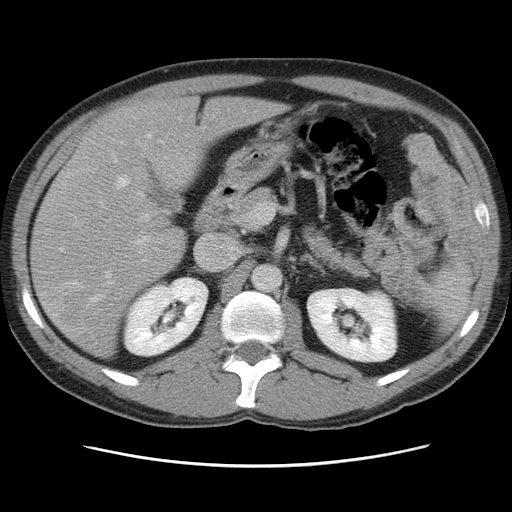
CT slice
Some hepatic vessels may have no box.
{"liver_tumor": ["box(100, 117, 124, 130)"], "hepatic_vessel": ["box(143, 259, 145, 261)", "box(106, 271, 111, 284)", "box(112, 153, 116, 162)", "box(116, 175, 129, 188)", "box(135, 237, 149, 244)", "box(147, 134, 151, 137)", "box(66, 281, 81, 287)", "box(121, 142, 123, 143)", "box(91, 296, 100, 301)", "box(143, 214, 149, 220)", "box(60, 248, 63, 251)", "box(140, 251, 142, 253)"]}